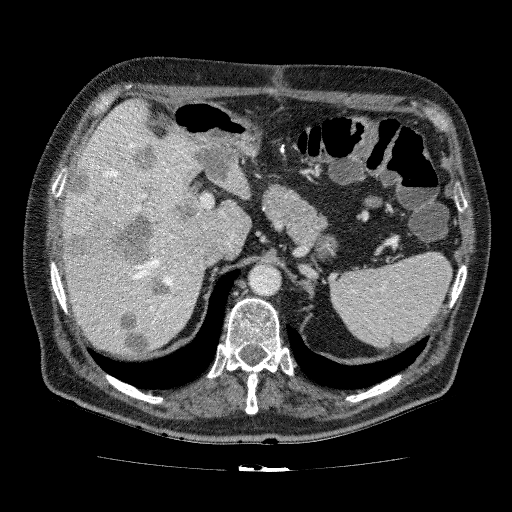

CT; Image size 512x512
Liver: bounding box box=[214, 163, 251, 200]; box=[61, 97, 251, 356].
Liver lesion: bounding box box=[119, 311, 151, 356]; box=[62, 211, 155, 266]; box=[67, 163, 92, 197]; box=[169, 186, 203, 227]; box=[93, 194, 103, 204]; box=[143, 273, 177, 300]; box=[189, 138, 238, 182]; box=[127, 141, 161, 174].